CT. Slice index 94.

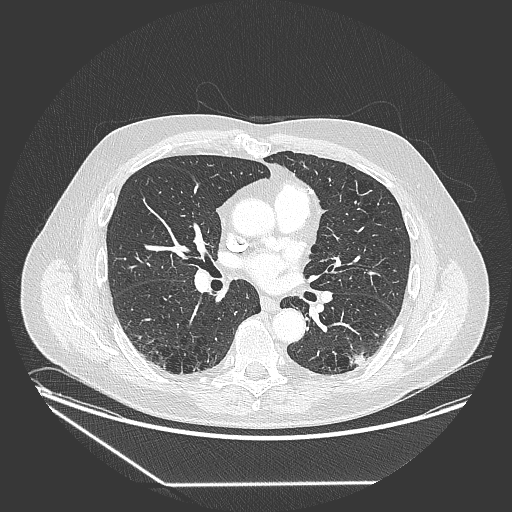 {"lung_tumor": ["left=349, top=353, right=367, bottom=367"]}